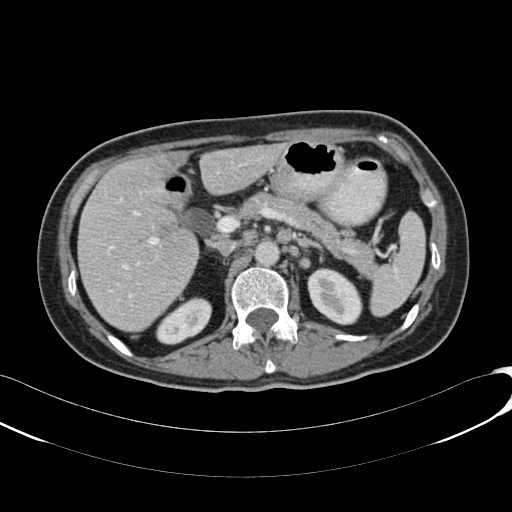

Image size 512x512. CT scan slice.

liver:
  - (77, 151, 198, 329)
  - (200, 144, 284, 193)
liver_lesion:
  - (158, 224, 176, 239)
  - (166, 153, 184, 165)
kidney:
  - (158, 300, 210, 343)
  - (308, 270, 360, 323)